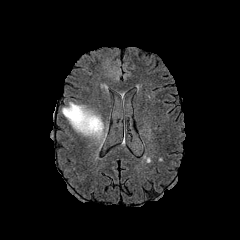
FLAIR magnetic resonance.
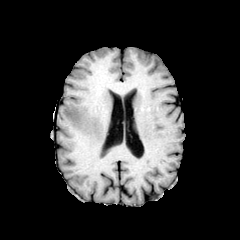
T1-weighted MR image.
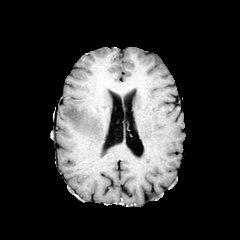
Post-contrast T1-weighted MR.
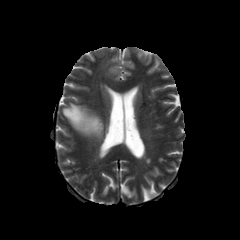
T2-weighted MR.
Brain, 240x240
Edema = x1=62, y1=102, x2=107, y2=148.